Slice 96 of 155
FLAIR MRI.
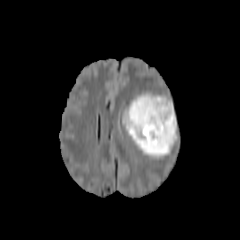
T1-weighted MRI.
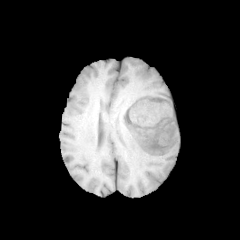
Post-contrast T1-weighted MR image.
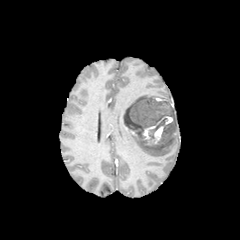
T2-weighted MRI.
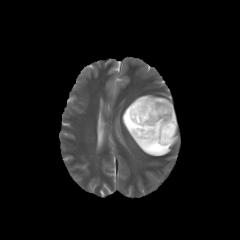
Annotated regions:
* edema: box(123, 94, 177, 157)
* enhancing tumor: box(141, 115, 172, 145)
* non-enhancing tumor core: box(124, 97, 177, 145); box(152, 118, 166, 130)